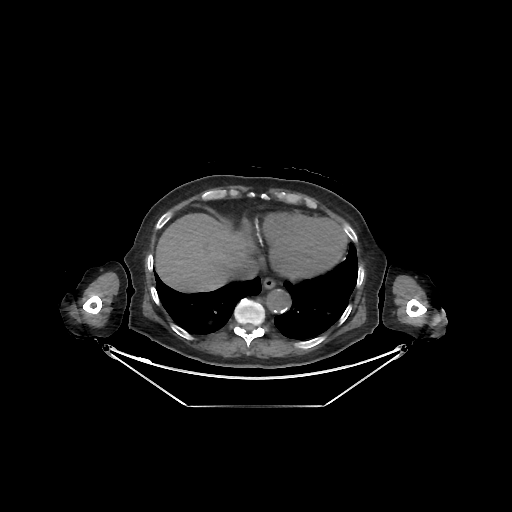

CT | Abdomen

2 lung regions are located at 153, 269, 261, 334; 274, 242, 357, 340. 11 bone regions are bounded by 344, 227, 356, 240; 357, 268, 363, 285; 340, 306, 351, 323; 147, 255, 152, 270; 296, 337, 324, 348; 151, 287, 158, 303; 406, 299, 426, 317; 234, 298, 264, 346; 83, 295, 101, 313; 156, 213, 169, 228; 172, 325, 191, 339. The liver lies within 156, 214, 254, 291.